FLAIR MRI.
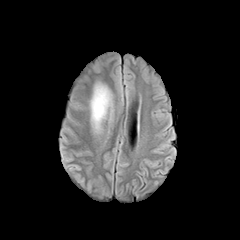
T1-weighted MRI.
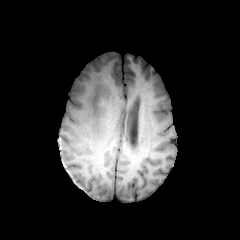
Post-contrast T1-weighted MR.
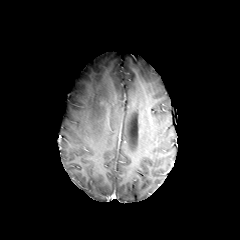
T2-weighted MR.
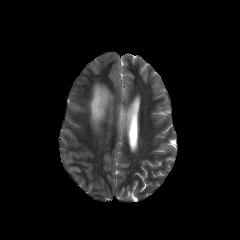
240x240
* edema: [90, 86, 109, 128]